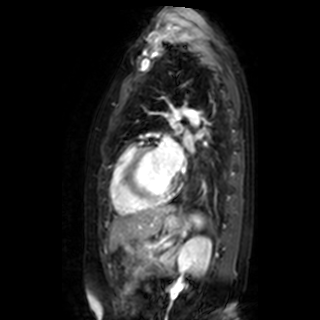
Image size 320x320, Heart, MRI

Left atrium = x1=185, y1=134, x2=192, y2=148; x1=174, y1=123, x2=182, y2=132; x1=160, y1=137, x2=183, y2=171.